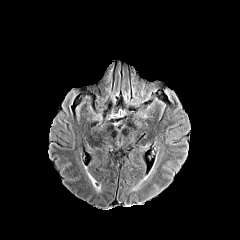
FLAIR magnetic resonance.
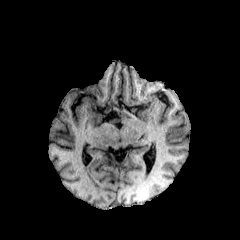
T1-weighted MR image.
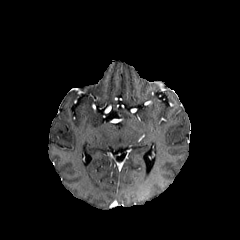
Post-contrast T1-weighted MR image.
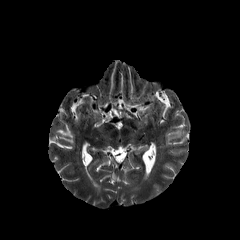
Same slice, T2-weighted MR image.
Head | 240x240
The edema is located at box(144, 148, 158, 179).